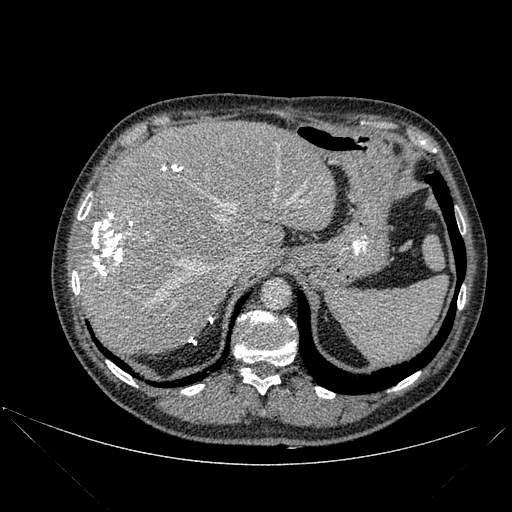

CT image | Liver
<segmentation>
  <bone>rect(241, 368, 280, 394); rect(78, 200, 90, 219); rect(106, 360, 137, 386); rect(181, 384, 204, 395); rect(393, 372, 420, 390); rect(315, 387, 334, 398); rect(457, 289, 465, 309); rect(234, 311, 295, 365); rect(71, 271, 79, 294)</bone>
  <liver>rect(79, 121, 336, 353)</liver>
  <lung>rect(180, 354, 226, 385); rect(232, 293, 248, 321); rect(97, 343, 127, 369); rect(297, 172, 465, 394)</lung>
</segmentation>